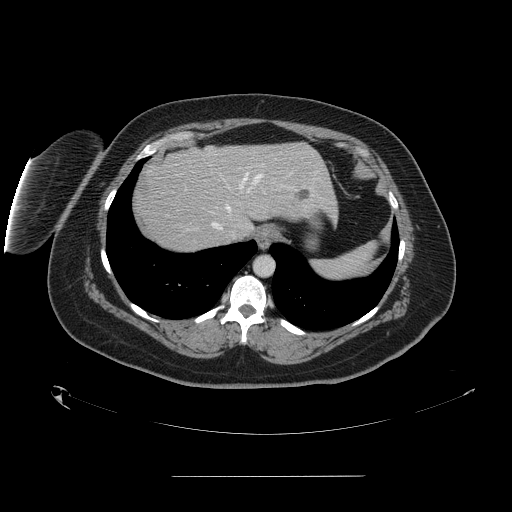

512x512 px, CT, Abdomen

Spleen: bounding box l=311, t=244, r=375, b=280.